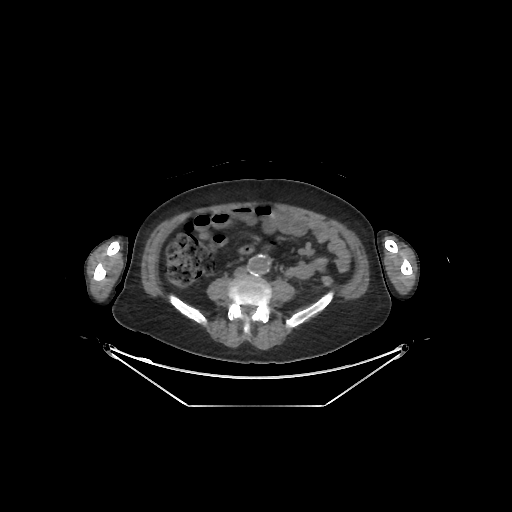

Image size 512x512 | CT slice
Segmented structures:
- bone: 94,241,119,280; 401,258,412,277; 286,293,332,327; 228,271,270,334; 385,239,397,253; 170,296,206,323